MRI, Slice 10/32

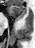 anterior hippocampus: (left=10, top=5, right=26, bottom=19)